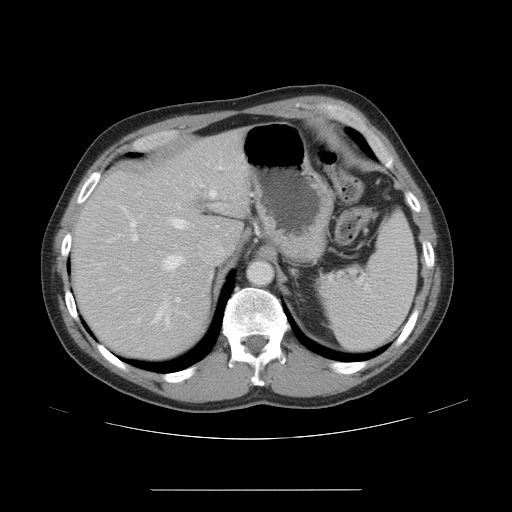

Liver, CT slice

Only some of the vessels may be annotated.
Annotated regions:
* hepatic vessel (largest 15 of 16): x1=176 y1=298 x2=179 y2=301, x1=163 y1=294 x2=165 y2=295, x1=201 y1=184 x2=204 y2=186, x1=163 y1=255 x2=185 y2=270, x1=153 y1=303 x2=168 y2=322, x1=139 y1=192 x2=140 y2=194, x1=192 y1=182 x2=193 y2=185, x1=121 y1=206 x2=127 y2=214, x1=132 y1=235 x2=137 y2=240, x1=130 y1=217 x2=136 y2=230, x1=216 y1=167 x2=222 y2=169, x1=209 y1=190 x2=216 y2=198, x1=216 y1=225 x2=218 y2=227, x1=173 y1=219 x2=186 y2=228, x1=243 y1=167 x2=244 y2=168